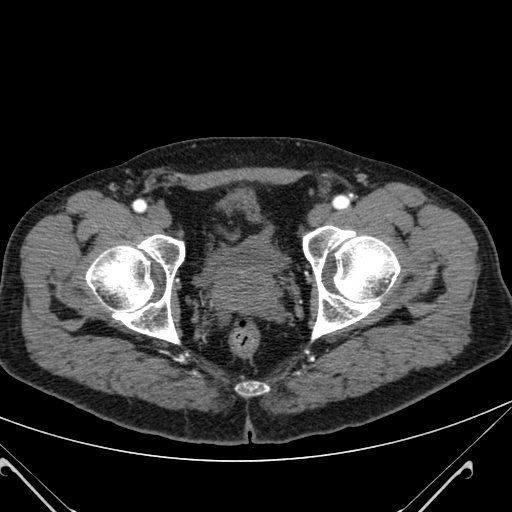
Pelvis. CT.
urinary bladder: bbox=[208, 225, 280, 277]; bbox=[219, 190, 262, 222]